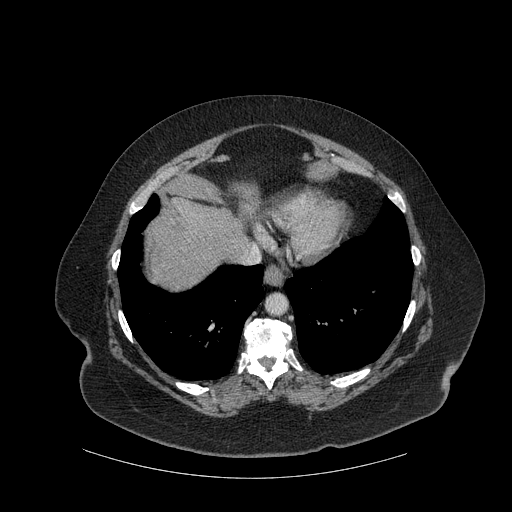
Computed tomography; Abdomen
Bone: 238 319 302 388, 412 246 420 264, 403 301 415 330, 176 382 208 394, 112 250 119 269, 118 311 132 341, 389 193 404 211, 331 369 369 387, 131 203 141 212.
Liver: 145 183 256 290.
Lung: 118 194 263 379, 285 197 413 373.